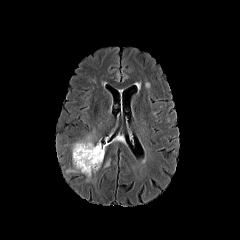
FLAIR MR image.
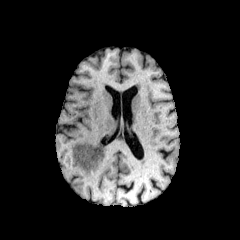
Same slice, T1-weighted MR image.
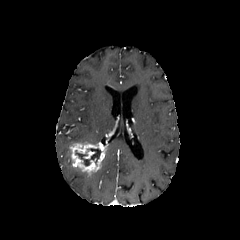
Same slice, post-contrast T1-weighted magnetic resonance.
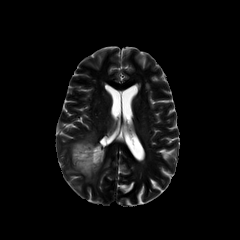
T2-weighted MRI.
240x240 px. Brain.
2 edema regions appear at l=66, t=165, r=96, b=181; l=76, t=131, r=98, b=143. The non-enhancing tumor core is bounded by l=76, t=148, r=101, b=166. The enhancing tumor lies within l=71, t=142, r=108, b=173.